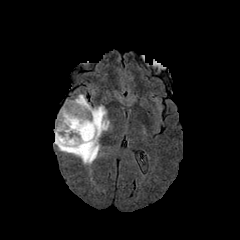
FLAIR MRI.
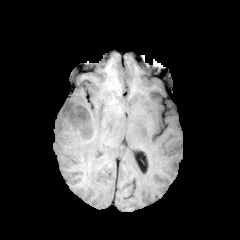
T1-weighted MR.
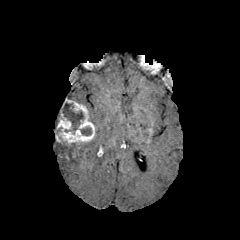
Post-contrast T1-weighted MR.
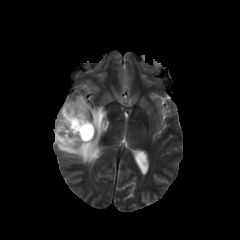
T2-weighted magnetic resonance.
Brain
Edema: bounding box [54,93,110,165].
Enhancing tumor: bounding box [55,99,94,143].
Non-enhancing tumor core: bounding box [62,103,92,136].